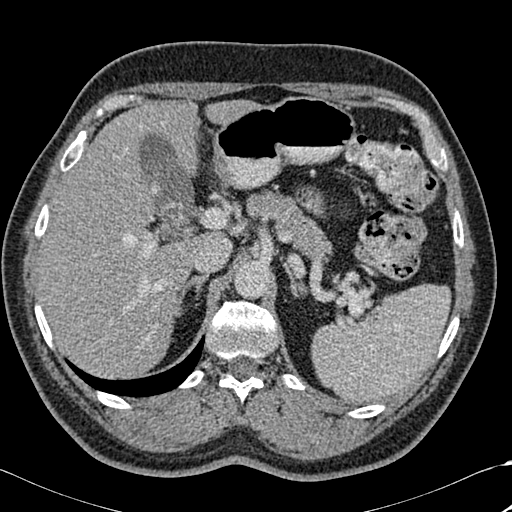

CT. 512x512.

<segmentation>
  <lung>66 336 204 396</lung>
  <liver>40 104 200 379, 212 101 250 123</liver>
  <bone>207 302 276 400, 350 405 383 418, 283 374 304 389, 98 392 129 408, 35 206 48 236, 67 131 85 159, 453 212 463 246, 181 371 202 387, 35 306 51 345, 439 317 458 356</bone>
</segmentation>